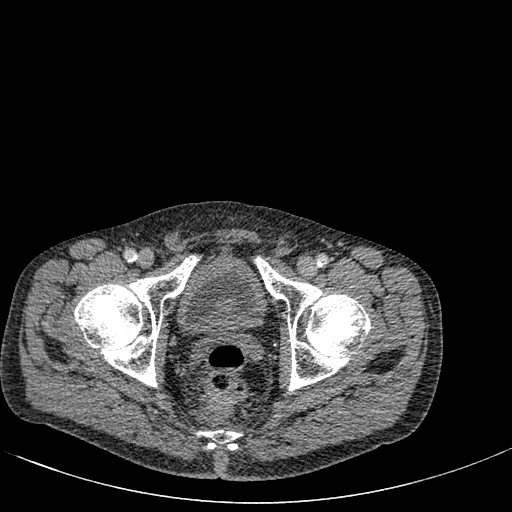
CT. 512x512. Lower abdomen.
Urinary bladder: box(175, 250, 268, 335).